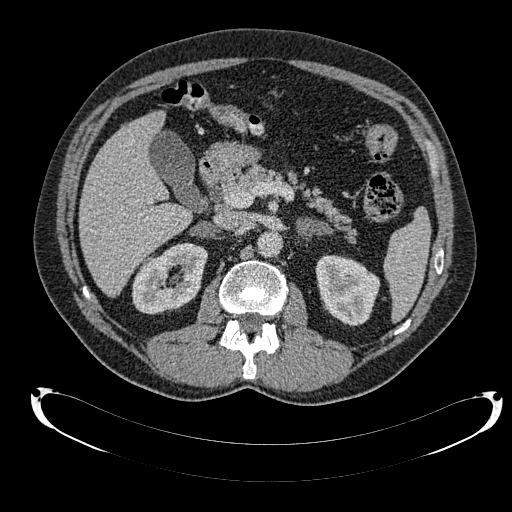
CT, Image size 512x512
2 kidney regions appear at rect(316, 256, 379, 324); rect(132, 243, 207, 313). The liver is located at rect(79, 110, 192, 296).